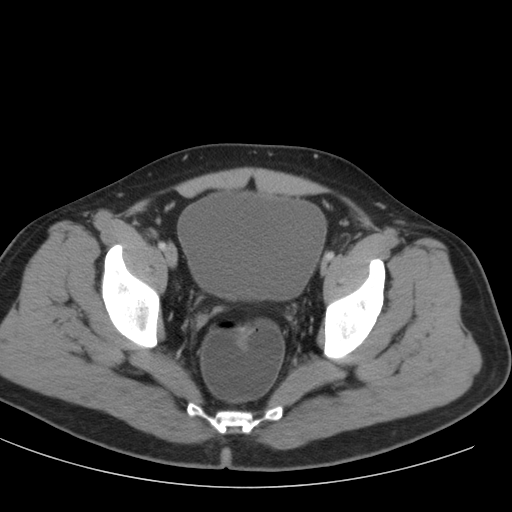

CT slice. Pelvis. 512x512.
Urinary bladder: region(180, 188, 326, 300).